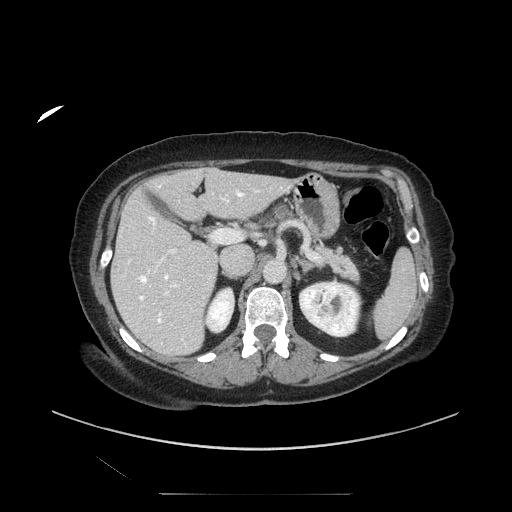 CT image, Image size 512x512
{"pancreas": ["(x1=315, y1=239, x2=359, y2=282)", "(x1=262, y1=207, x2=290, y2=226)"]}